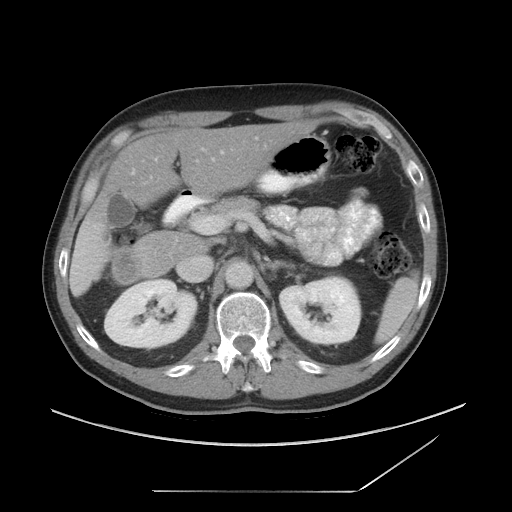
Image size 512x512, Computed tomography, Liver
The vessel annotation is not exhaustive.
liver tumor: bbox=[113, 248, 139, 283]